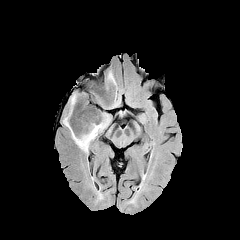
FLAIR MR.
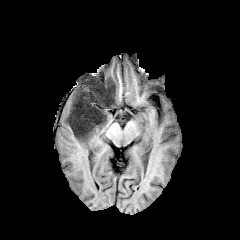
Same slice, T1-weighted magnetic resonance.
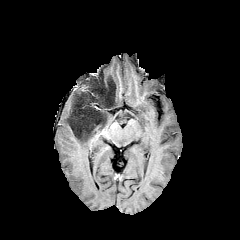
Same slice, post-contrast T1-weighted MRI.
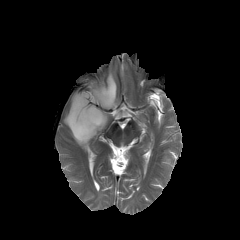
T2-weighted MR.
<segmentation>
  <non-enhancing_tumor_core><box>92,75,116,108</box>, <box>69,102,107,139</box></non-enhancing_tumor_core>
  <edema><box>103,112,111,128</box>, <box>63,94,92,153</box></edema>
</segmentation>